Slice index 394. 512x512 px. Field of view 350 mm wide, 0.70 mm slice spacing. CT slice. 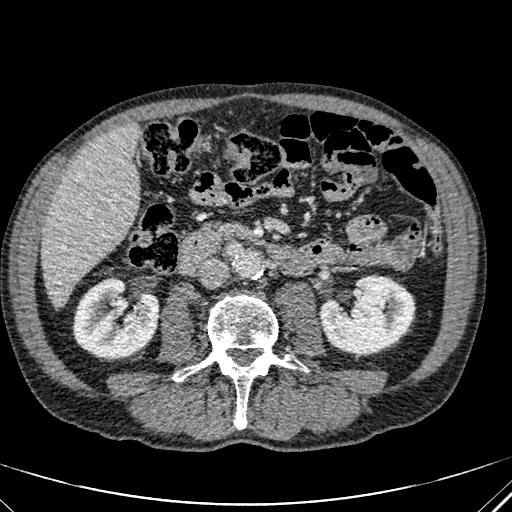
Liver at left=41, top=122, right=139, bottom=303.
Kidney at left=321, top=277, right=413, bottom=353; left=74, top=279, right=157, bottom=357.